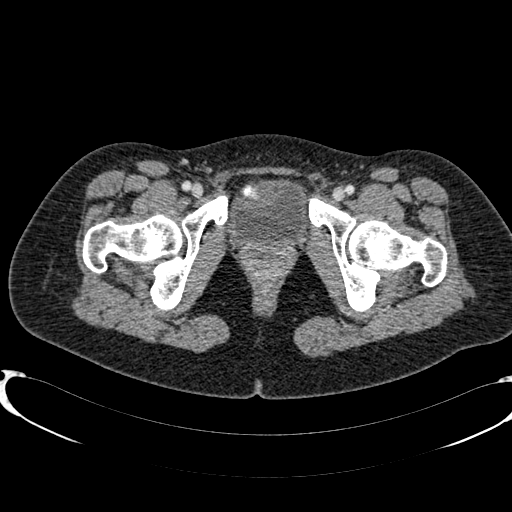

512x512 px. Lower abdomen. CT slice.
The urinary bladder lies within x1=225 y1=178 x2=312 y2=249.